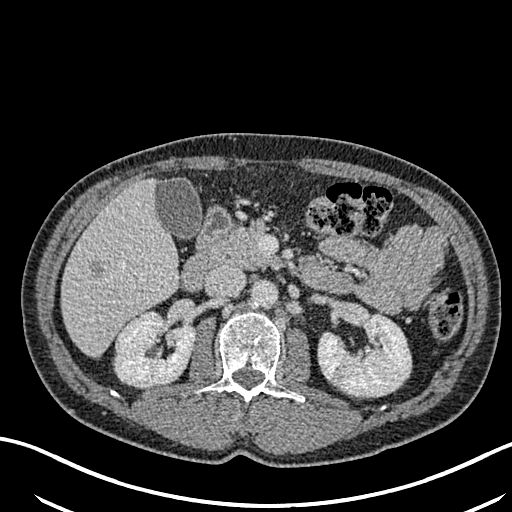
Liver | 512x512 px | CT image

Kidney at (318, 308, 410, 395), (115, 312, 194, 386).
Liver lesion at (89, 259, 104, 278).
Liver at (63, 178, 178, 356).